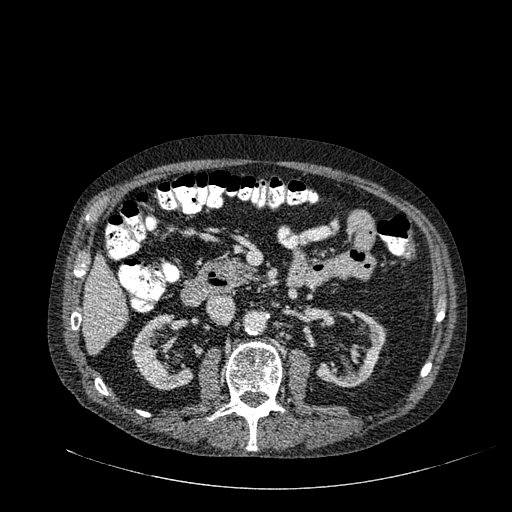 Liver | CT image
<segmentation>
  <kidney><bbox>132, 314, 193, 390</bbox>, <bbox>316, 310, 385, 387</bbox></kidney>
  <liver><bbox>84, 254, 127, 353</bbox></liver>
</segmentation>